Computed tomography. 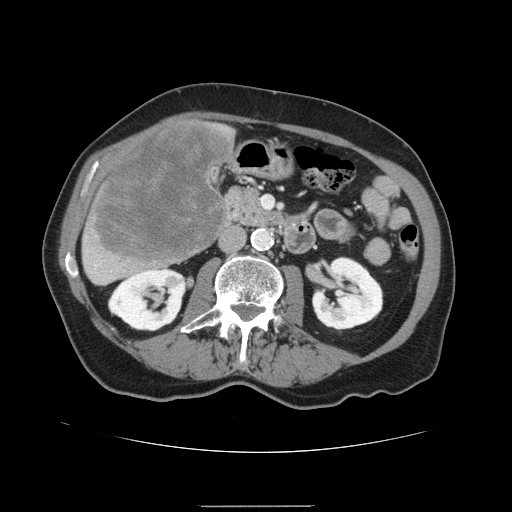
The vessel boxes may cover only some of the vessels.
<segmentation>
  <liver_tumor>rect(93, 123, 234, 268)</liver_tumor>
</segmentation>